CT image

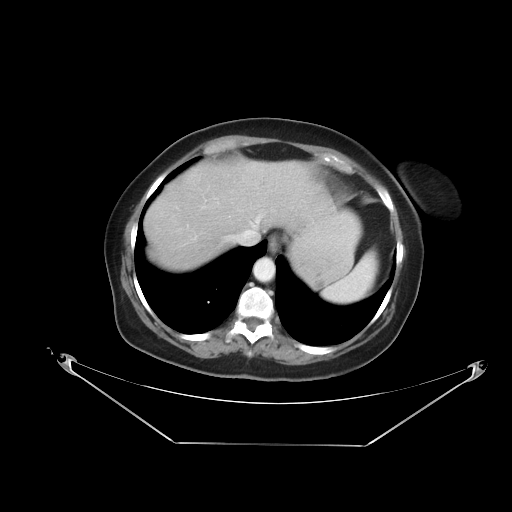
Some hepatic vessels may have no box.
{
  "hepatic_vessel": [
    "224 235 234 240",
    "244 216 260 236",
    "195 237 195 240"
  ]
}